Slice 22/47. CT scan slice. Field of view 383x383 mm.

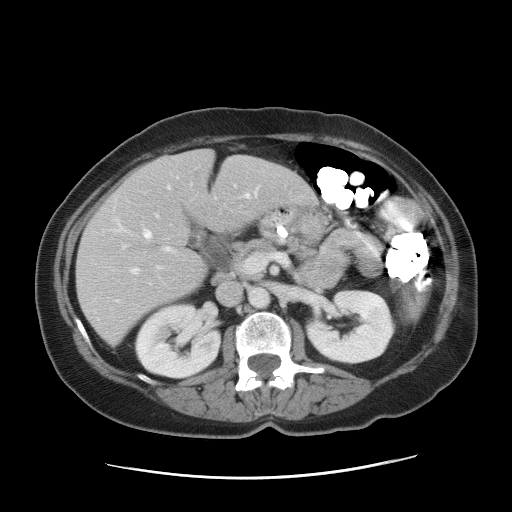
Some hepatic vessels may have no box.
Hepatic vessel: bounding box rect(144, 231, 151, 238); rect(131, 268, 138, 273); rect(242, 190, 257, 198); rect(168, 186, 169, 188); rect(164, 247, 171, 251); rect(156, 215, 158, 217); rect(156, 266, 160, 269).